FLAIR MR image.
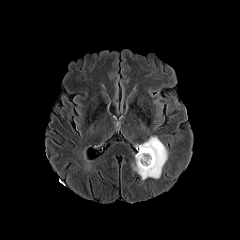
T1-weighted MR.
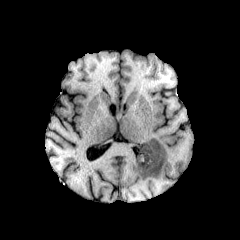
Post-contrast T1-weighted magnetic resonance.
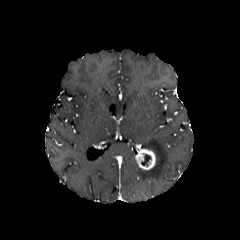
T2-weighted MR image.
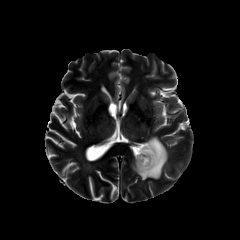
non-enhancing tumor core: box(141, 154, 152, 167) | edema: box(133, 137, 167, 180) | enhancing tumor: box(135, 149, 155, 169)